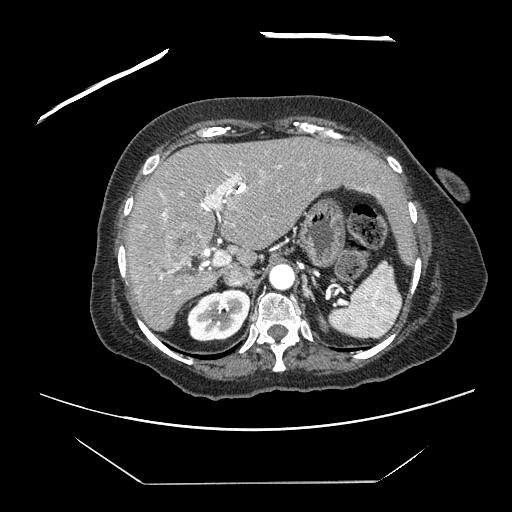 Liver. Computed tomography.
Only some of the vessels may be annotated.
liver tumor: x1=167 y1=226 x2=199 y2=262 | hepatic vessel: x1=213 y1=250 x2=229 y2=264, x1=181 y1=193 x2=182 y2=194, x1=200 y1=174 x2=241 y2=209, x1=163 y1=213 x2=165 y2=215, x1=169 y1=270 x2=174 y2=271, x1=318 y1=178 x2=319 y2=180, x1=161 y1=194 x2=163 y2=196